Computed tomography, 512x512 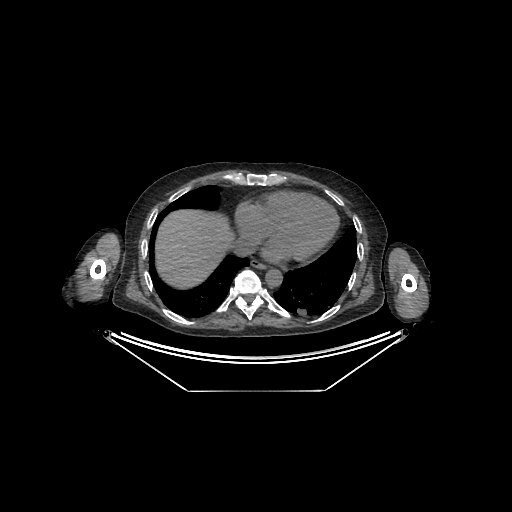
<segmentation>
  <liver>rect(227, 214, 237, 238); rect(155, 209, 233, 288)</liver>
</segmentation>